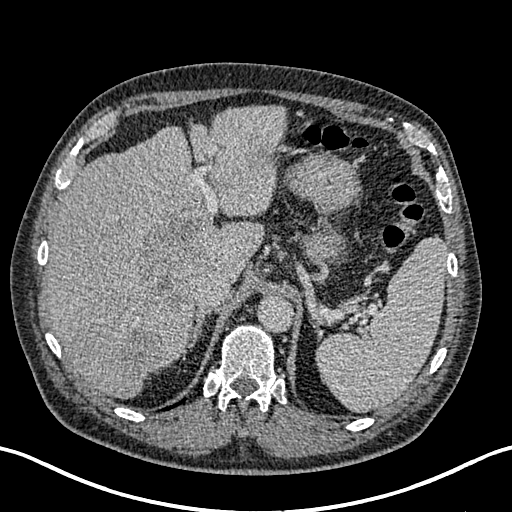

CT scan slice
focal liver lesion: bbox=[229, 150, 264, 183]; bbox=[120, 328, 162, 382]; bbox=[135, 216, 216, 310] | liver: bbox=[46, 126, 263, 397]; bbox=[190, 106, 286, 218]